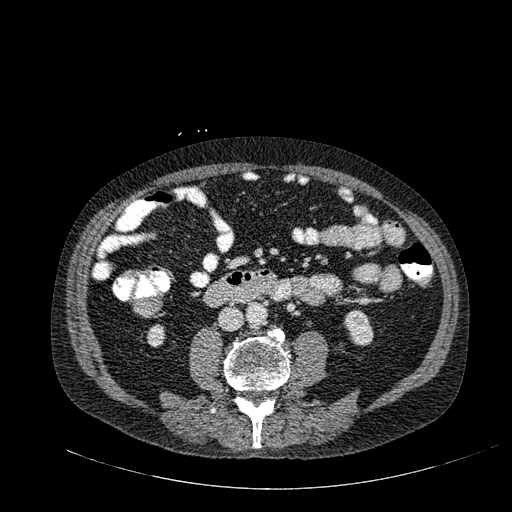

Abdomen, CT

kidney: x1=146 y1=324 x2=165 y2=347, x1=343 y1=310 x2=373 y2=345